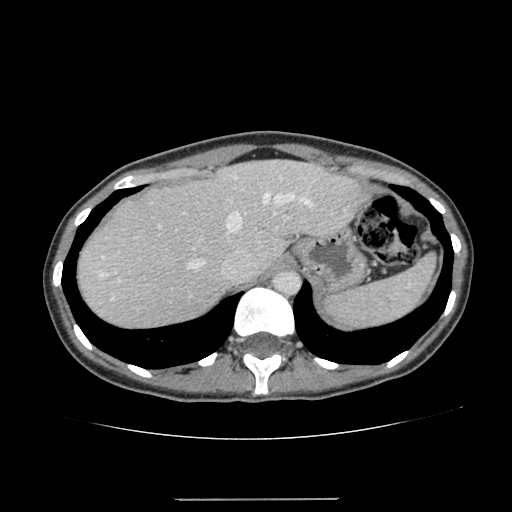 CT
Liver at rect(78, 160, 370, 330).